CT scan slice. Abdomen. Slice 14/67.
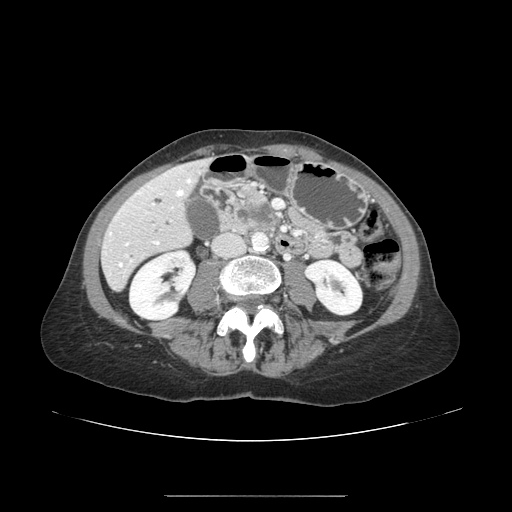

Segmented structures:
* pancreas: (257, 208, 278, 228)
* pancreatic tumor: (236, 199, 272, 224)